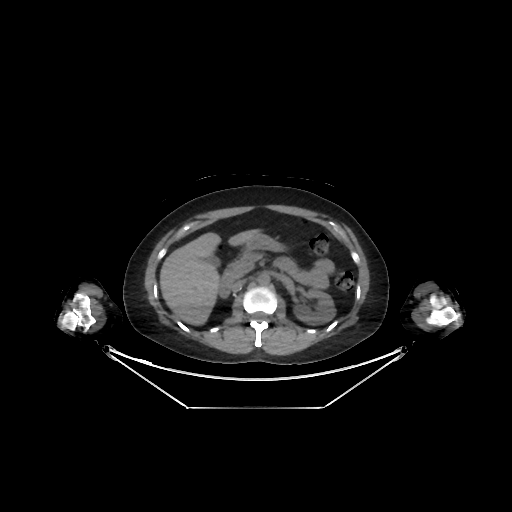 512x512; CT scan slice

liver: 160, 233, 221, 324; 229, 230, 259, 245 | kidney: 293, 287, 336, 325